CT | Pelvis | Slice 128/629

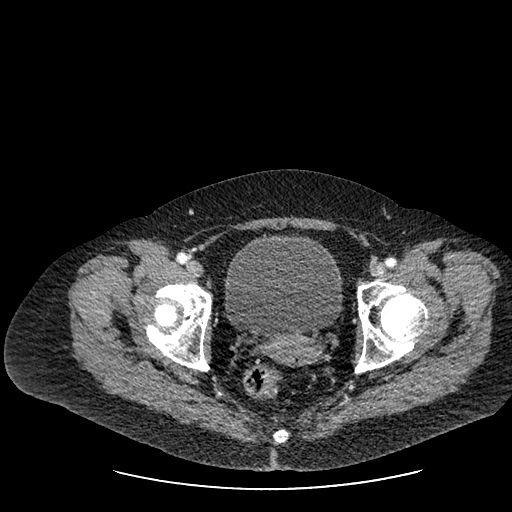
Annotated regions:
* urinary bladder: [225, 233, 341, 337]